512x512 px, CT scan slice

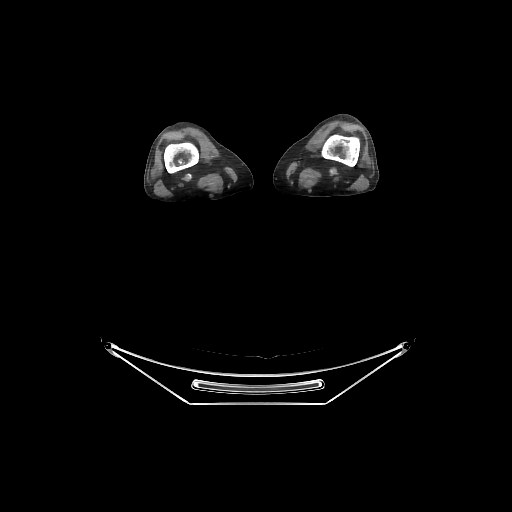
{"bone": ["x1=164 y1=143 x2=198 y2=173", "x1=322 y1=135 x2=359 y2=166"]}